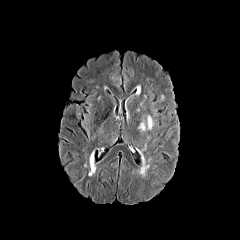
FLAIR MR.
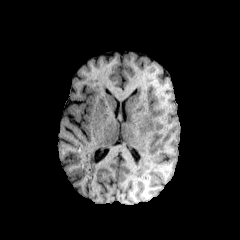
T1-weighted MRI.
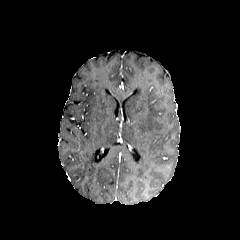
Post-contrast T1-weighted MRI.
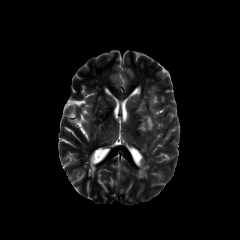
T2-weighted MR.
240x240 px
Annotated regions:
* edema: <bbox>147, 116, 153, 130</bbox>